Computed tomography | Abdomen
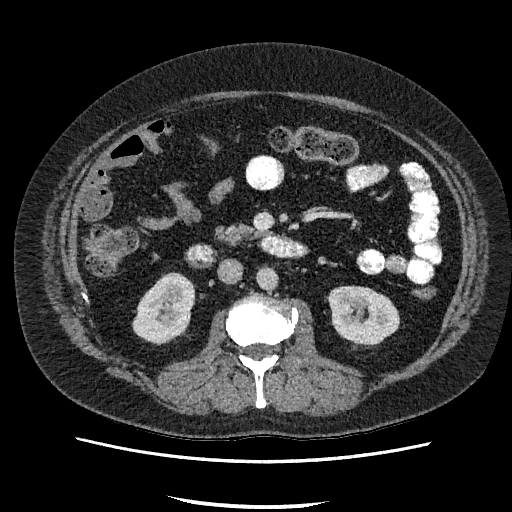
kidney:
  - bbox=[329, 287, 398, 343]
  - bbox=[134, 275, 193, 342]